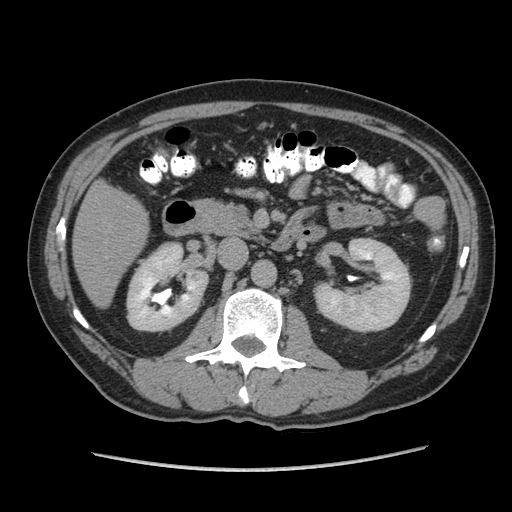
CT
<segmentation>
  <pancreas>{"x1": 201, "y1": 201, "x2": 259, "y2": 238}</pancreas>
</segmentation>